Head
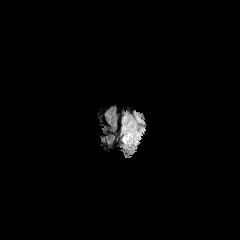
FLAIR magnetic resonance.
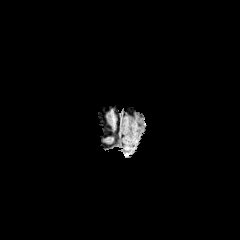
Same slice, T1-weighted magnetic resonance.
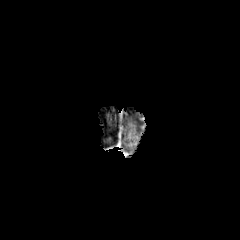
Post-contrast T1-weighted MRI of the same slice.
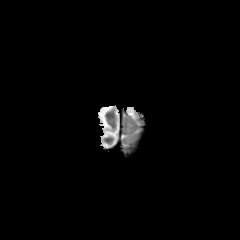
T2-weighted MR image.
<segmentation>
  <enhancing_tumor>[126,122,139,147]</enhancing_tumor>
  <edema>[121,114,137,133]</edema>
</segmentation>